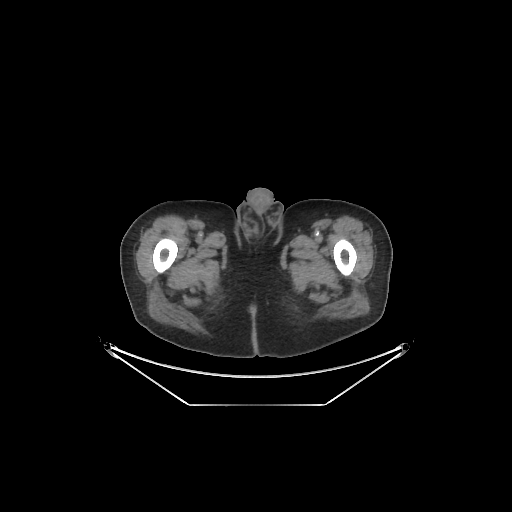
CT slice. 512x512. {"bone": ["left=333, top=238, right=356, bottom=275", "left=153, top=238, right=177, bottom=272"]}